CT slice. 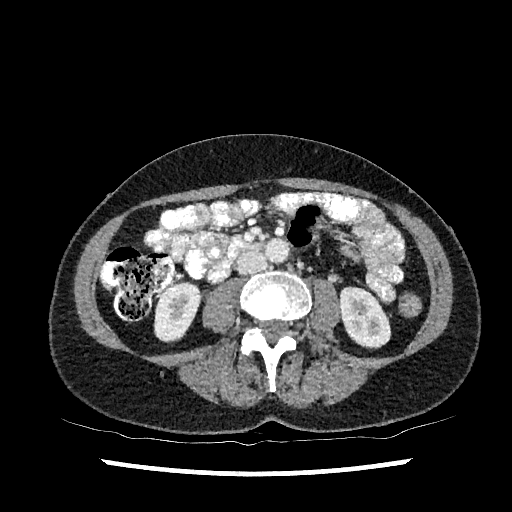
<segmentation>
  <kidney>(155, 284, 199, 340), (340, 288, 389, 346)</kidney>
</segmentation>